CT slice.

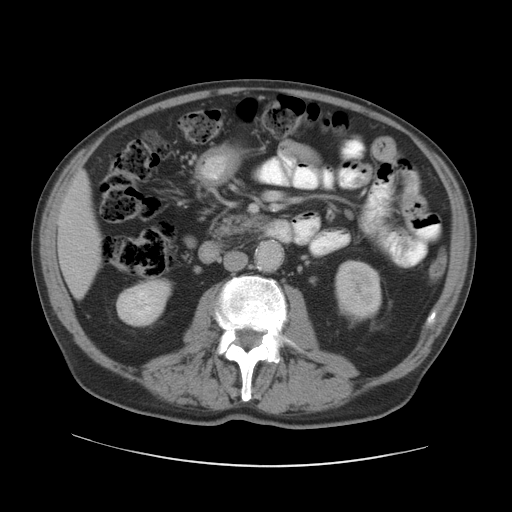
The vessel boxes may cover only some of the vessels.
{"hepatic_vessel": [{"x1": 79, "y1": 246, "x2": 82, "y2": 248}, {"x1": 60, "y1": 222, "x2": 63, "y2": 224}, {"x1": 72, "y1": 268, "x2": 74, "y2": 270}]}